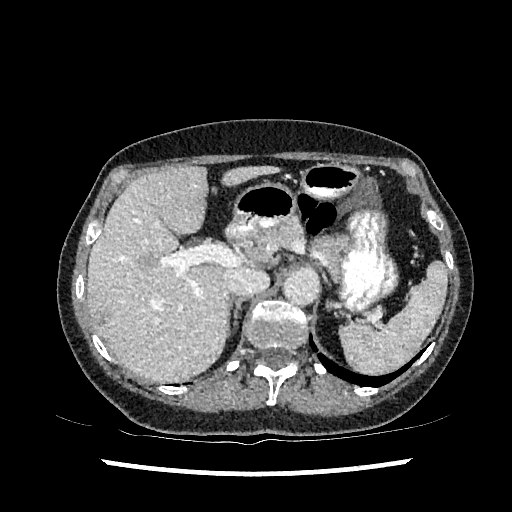
CT
{
  "focal_liver_lesion": [
    "rect(140, 254, 154, 269)",
    "rect(88, 298, 110, 326)"
  ],
  "liver": [
    "rect(224, 167, 278, 184)",
    "rect(87, 167, 227, 382)"
  ]
}